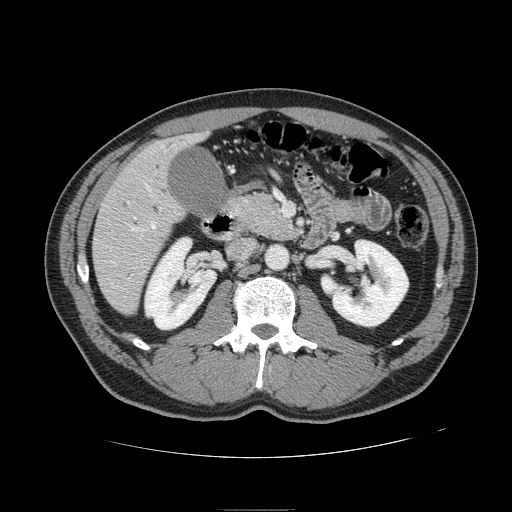
CT slice | Abdomen
Pancreas: bounding box 229,194,297,240.
Pancreatic tumor: bounding box 243,200,273,223.